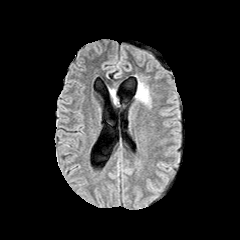
FLAIR MRI.
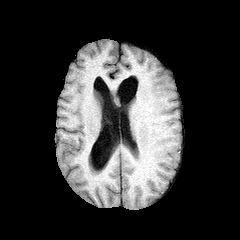
T1-weighted MRI.
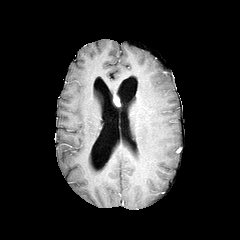
Post-contrast T1-weighted MR image.
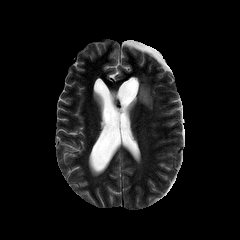
T2-weighted MR image.
Head
edema: (left=135, top=81, right=151, bottom=107)